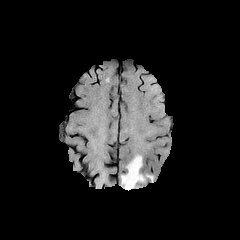
FLAIR MRI.
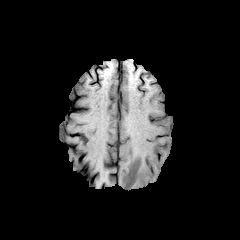
Same slice, T1-weighted MR image.
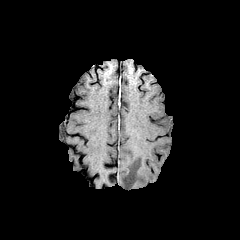
Post-contrast T1-weighted MRI of the same slice.
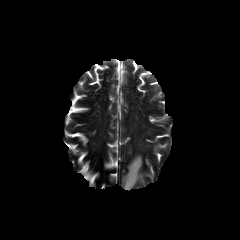
T2-weighted magnetic resonance.
240x240; Head
The edema appears at left=121, top=156, right=144, bottom=190.